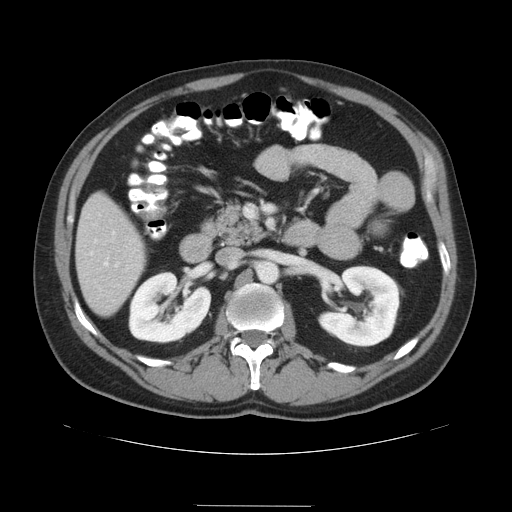
CT scan slice, Abdomen, Image size 512x512
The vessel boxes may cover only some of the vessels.
hepatic vessel: left=113, top=232, right=115, bottom=235; left=94, top=241, right=96, bottom=243; left=116, top=263, right=118, bottom=266; left=104, top=262, right=107, bottom=265; left=90, top=252, right=92, bottom=255